FLAIR magnetic resonance.
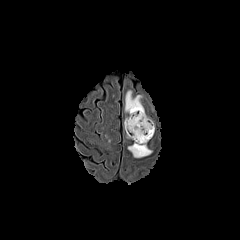
T1-weighted MR.
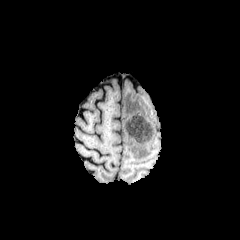
Post-contrast T1-weighted MRI.
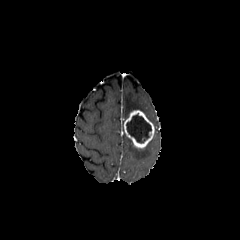
T2-weighted MRI.
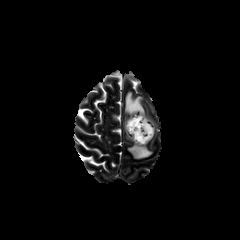
{
  "enhancing_tumor": [
    "[123, 110, 154, 148]"
  ],
  "edema": [
    "[128, 146, 152, 159]",
    "[124, 91, 153, 113]"
  ],
  "non-enhancing_tumor_core": [
    "[126, 114, 151, 142]"
  ]
}